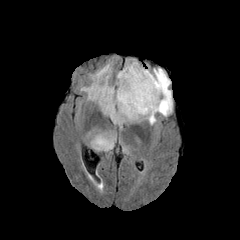
FLAIR MR.
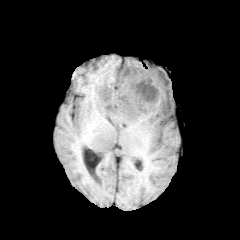
T1-weighted MRI of the same slice.
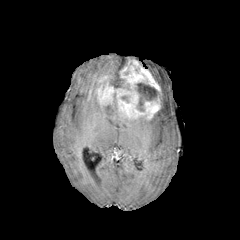
Post-contrast T1-weighted MRI.
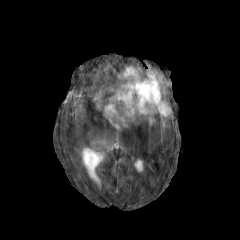
T2-weighted MR.
240x240 px
Enhancing tumor: l=96, t=59, r=160, b=120.
Edema: l=91, t=132, r=116, b=151; l=108, t=63, r=172, b=129; l=80, t=61, r=120, b=109.
Non-enhancing tumor core: l=103, t=104, r=112, b=114; l=120, t=95, r=129, b=102; l=134, t=81, r=158, b=112.